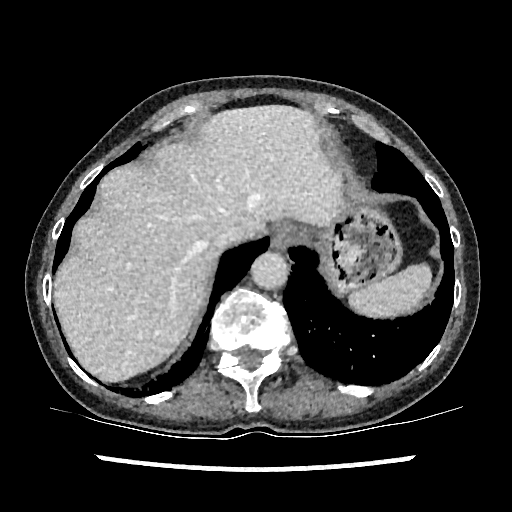 Abdomen | CT
liver:
  - {"x1": 55, "y1": 107, "x2": 341, "y2": 380}